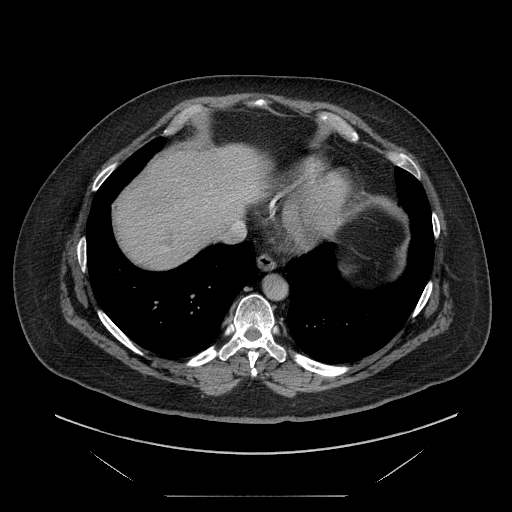 Computed tomography, Abdomen
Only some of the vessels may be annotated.
Hepatic vessel — (x1=220, y1=231, x2=225, y2=236), (x1=225, y1=221, x2=244, y2=242).